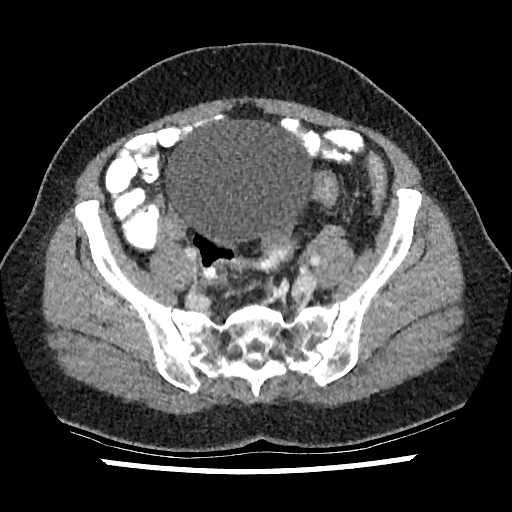 CT image
urinary_bladder:
  - [x1=165, y1=120, x2=315, y2=248]